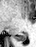 MR
Segmented structures:
• posterior hippocampus: {"x1": 14, "y1": 33, "x2": 27, "y2": 40}